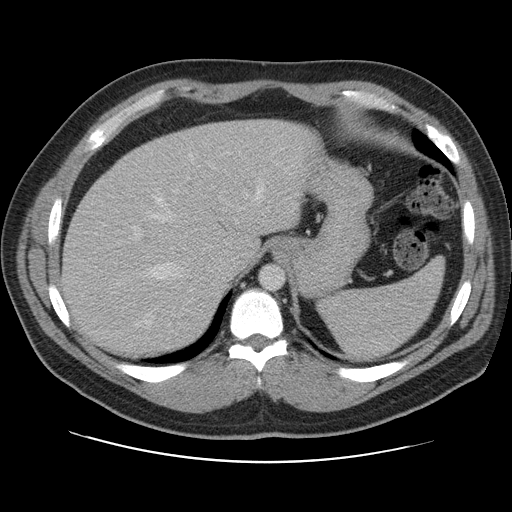 512x512 px. CT. Liver. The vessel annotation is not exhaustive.
15 hepatic vessel regions appear at <bbox>167, 262, 170, 264</bbox>, <bbox>189, 288, 192, 291</bbox>, <bbox>150, 266, 169, 278</bbox>, <bbox>187, 177, 189, 179</bbox>, <bbox>189, 153, 193, 162</bbox>, <bbox>146, 313, 153, 319</bbox>, <bbox>235, 221, 237, 223</bbox>, <bbox>133, 226, 140, 240</bbox>, <bbox>207, 161, 215, 168</bbox>, <bbox>184, 263, 186, 264</bbox>, <bbox>136, 319, 150, 327</bbox>, <bbox>199, 181, 201, 183</bbox>, <bbox>256, 188, 263, 199</bbox>, <bbox>243, 190, 247, 198</bbox>, <bbox>173, 189, 178, 193</bbox>.